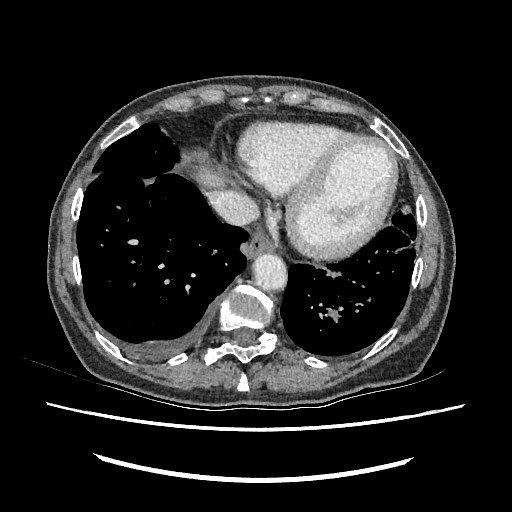
CT, Liver
Annotated regions:
- liver: 194,169,223,188